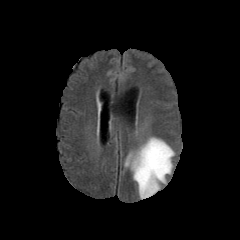
FLAIR magnetic resonance.
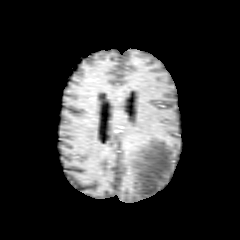
Same slice, T1-weighted magnetic resonance.
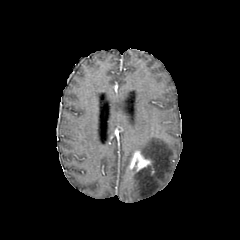
Post-contrast T1-weighted magnetic resonance.
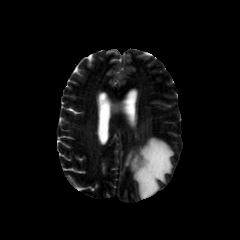
T2-weighted MR image.
Head.
The enhancing tumor lies within [129,151,151,172]. 2 edema regions appear at [124,153,131,166], [132,137,174,199].